Computed tomography | Slice index 290 | 512x512 px

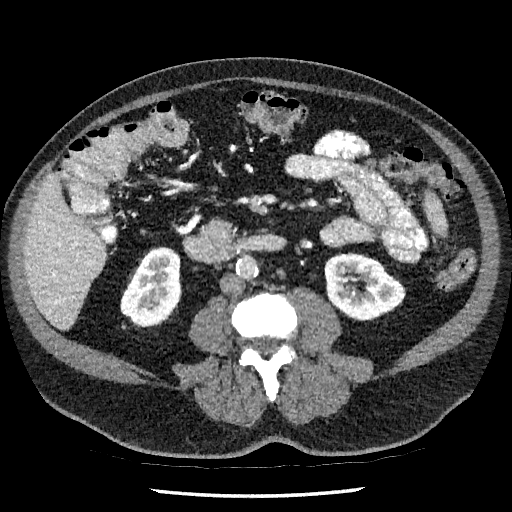 {
  "liver": [
    "24,174,105,329"
  ],
  "kidney": [
    "121,250,180,325",
    "325,254,404,319"
  ]
}